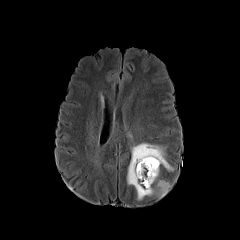
FLAIR MR.
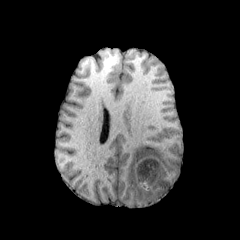
T1-weighted magnetic resonance.
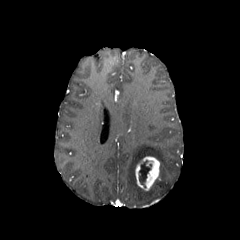
Same slice, post-contrast T1-weighted MRI.
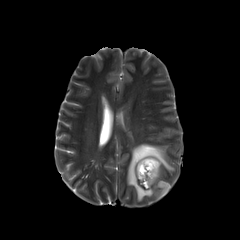
T2-weighted MR.
Brain
Findings:
* enhancing tumor: bbox(134, 155, 159, 191)
* edema: bbox(126, 143, 173, 200)
* non-enhancing tumor core: bbox(139, 163, 149, 185)